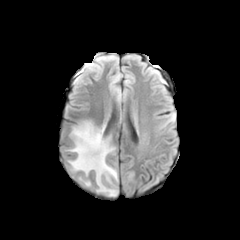
FLAIR MR image.
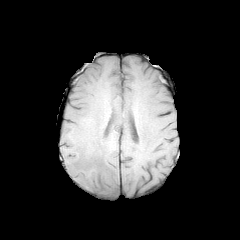
T1-weighted MR.
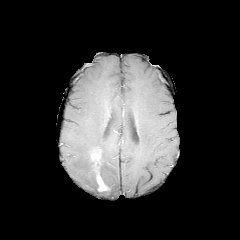
Post-contrast T1-weighted MR image.
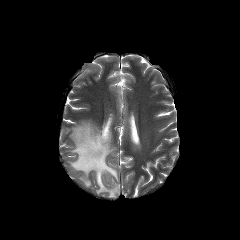
T2-weighted MR.
240x240 px.
The non-enhancing tumor core is located at l=90, t=149, r=101, b=175. The enhancing tumor lies within l=96, t=173, r=107, b=191. The edema appears at l=69, t=121, r=118, b=196.